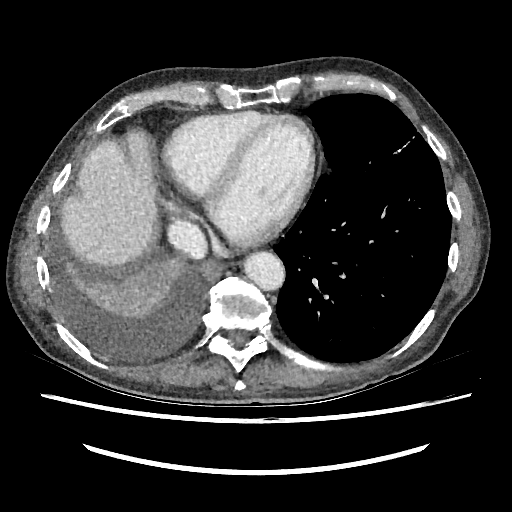
CT
The liver is at [62, 133, 155, 265].